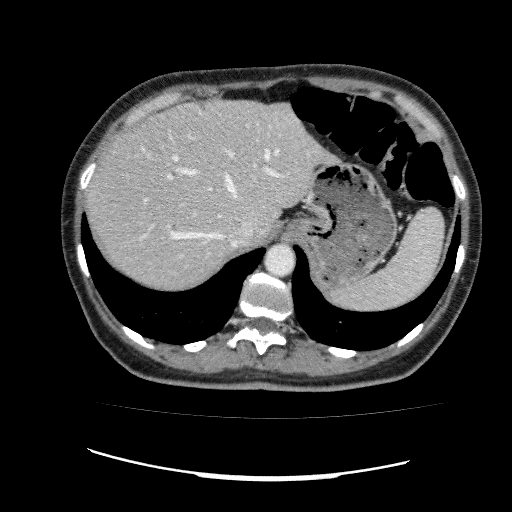

CT image
{"liver": ["<bbox>86, 98, 340, 292</bbox>"]}